Liver; Slice 81/151; CT scan slice; 512x512 px
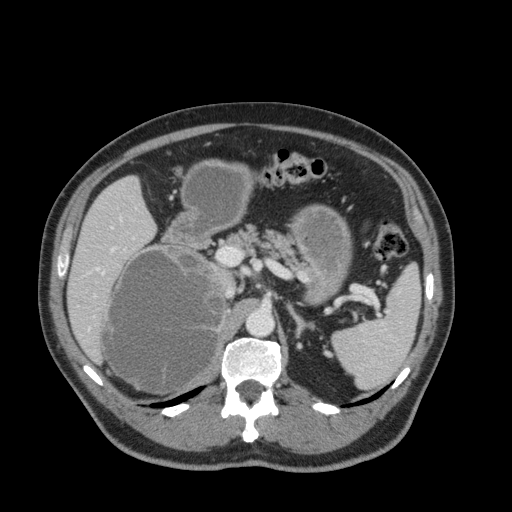
The liver appears at 69, 177, 155, 362.